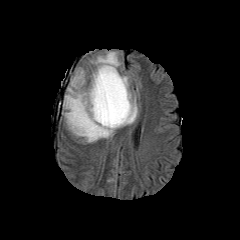
FLAIR MR.
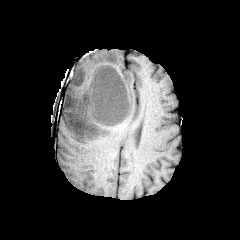
T1-weighted MR.
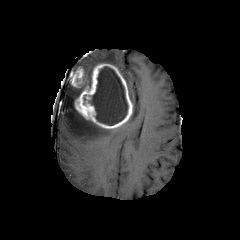
Post-contrast T1-weighted MR.
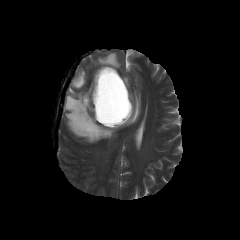
Same slice, T2-weighted MRI.
enhancing_tumor:
  - 71 63 132 128
edema:
  - 62 82 117 142
  - 83 50 122 75
  - 118 75 138 127
non-enhancing_tumor_core:
  - 91 66 128 125